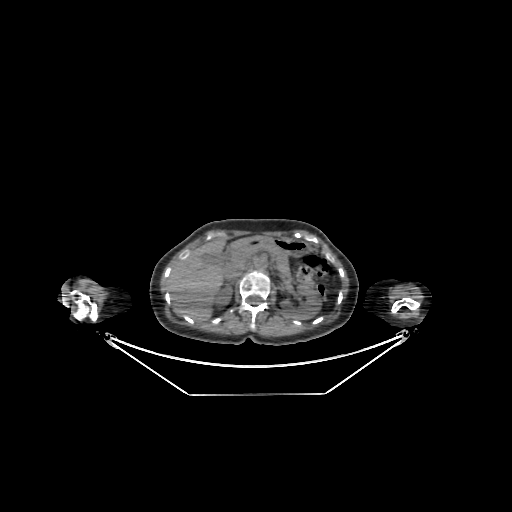 CT
Kidney — box=[215, 285, 232, 308]; box=[280, 284, 322, 320].
Liver — box=[162, 238, 260, 321].